CT image
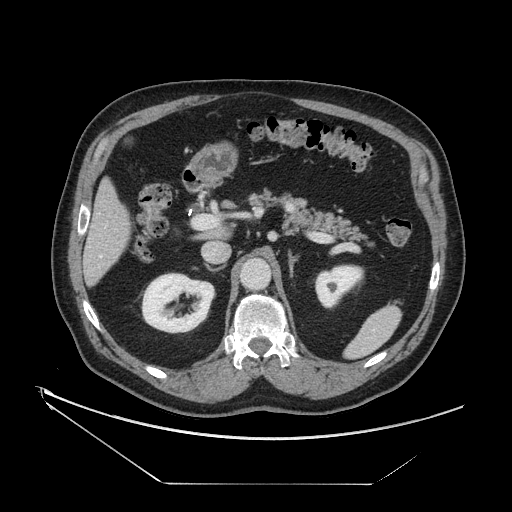 Pancreas — 247,189,369,242.